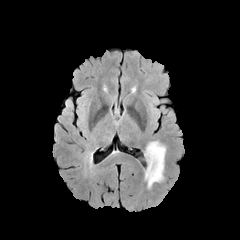
FLAIR magnetic resonance.
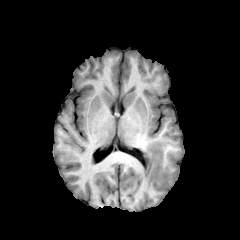
T1-weighted MRI of the same slice.
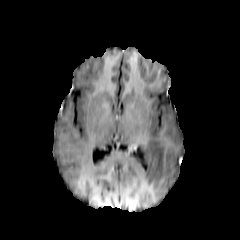
Post-contrast T1-weighted MR image.
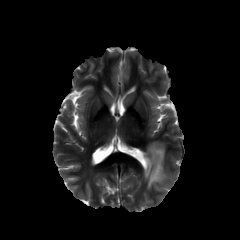
Same slice, T2-weighted magnetic resonance.
edema: x1=144, y1=141, x2=165, y2=188